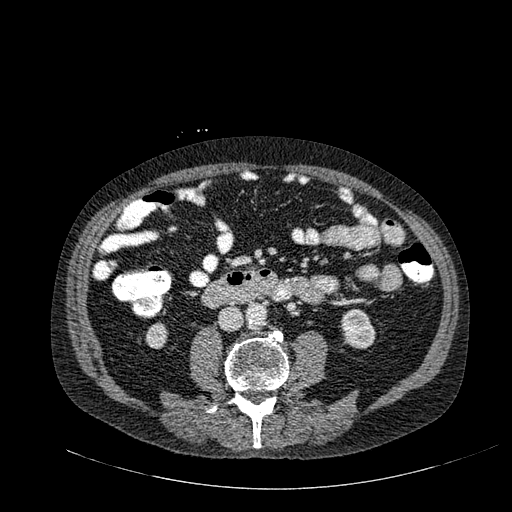
Abdomen, CT image
kidney: 339, 309, 375, 348; 145, 322, 168, 348